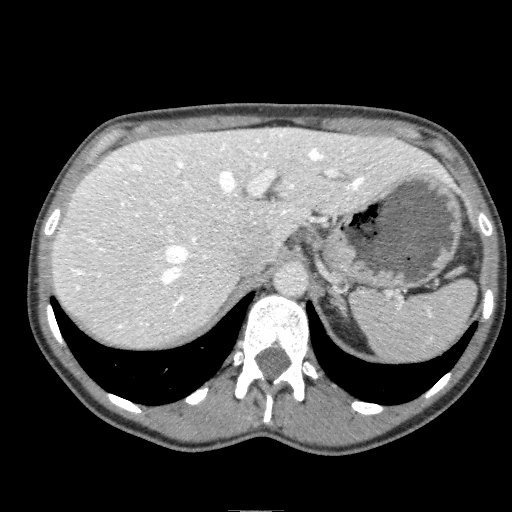
CT slice.

{"liver": ["box=[51, 127, 474, 349]"]}